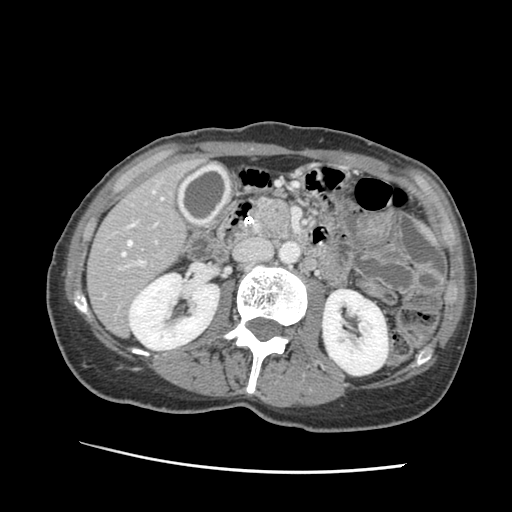 CT slice, 512x512 px, Abdomen
- pancreas: l=255, t=198, r=293, b=240